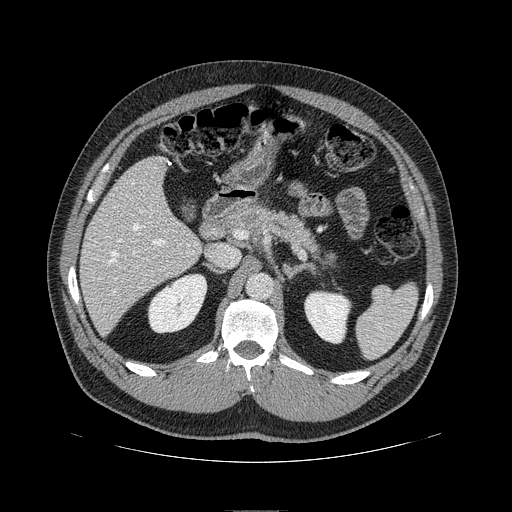
512x512 px, Computed tomography, Abdomen

pancreas: bbox=[228, 202, 320, 254] | pancreatic tumor: bbox=[239, 213, 259, 228]